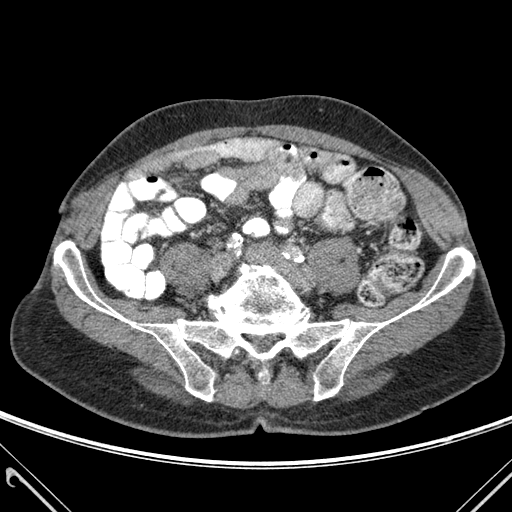

CT slice
Annotated regions:
* bone: bbox=[54, 241, 474, 401]